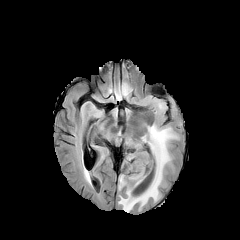
FLAIR MR.
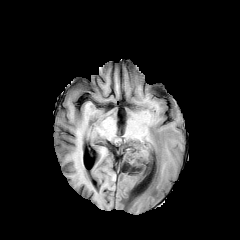
T1-weighted MR.
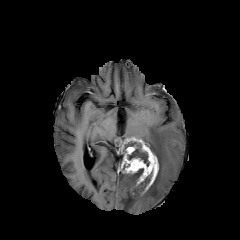
Post-contrast T1-weighted MRI.
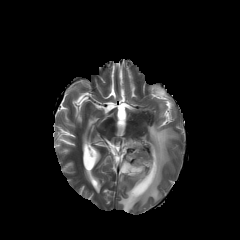
Same slice, T2-weighted MRI.
Edema — [x1=118, y1=123, x2=177, y2=212], [x1=136, y1=144, x2=147, y2=157].
Enhancing tumor — [x1=124, y1=152, x2=158, y2=187].
Non-enhancing tumor core — [x1=140, y1=171, x2=152, y2=189], [x1=130, y1=168, x2=143, y2=178], [x1=126, y1=138, x2=157, y2=166], [x1=123, y1=144, x2=137, y2=161].